Image width 491 mm, CT slice, Slice 51 of 95

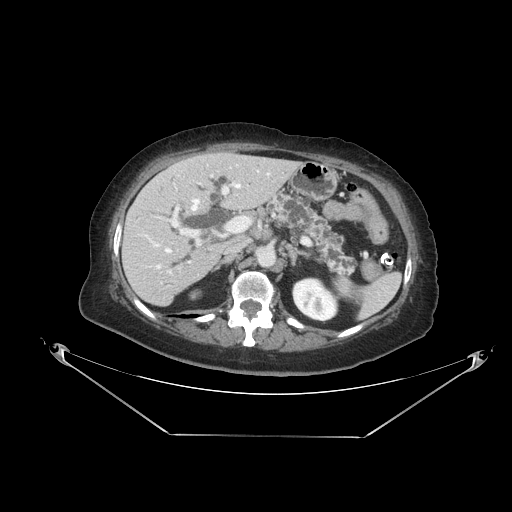

Pancreas: 267,193,355,275.